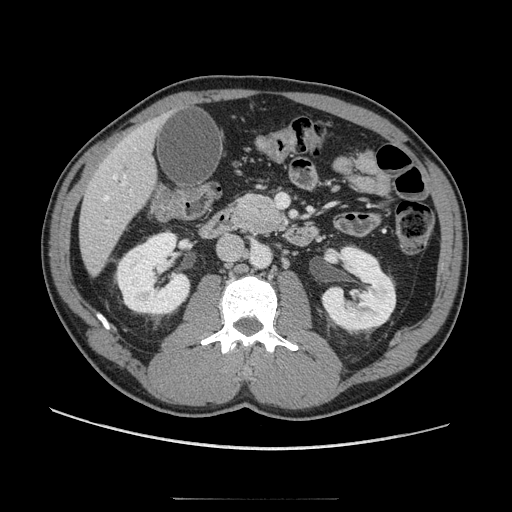

CT. The pancreas is located at [x1=227, y1=191, x2=287, y2=236].